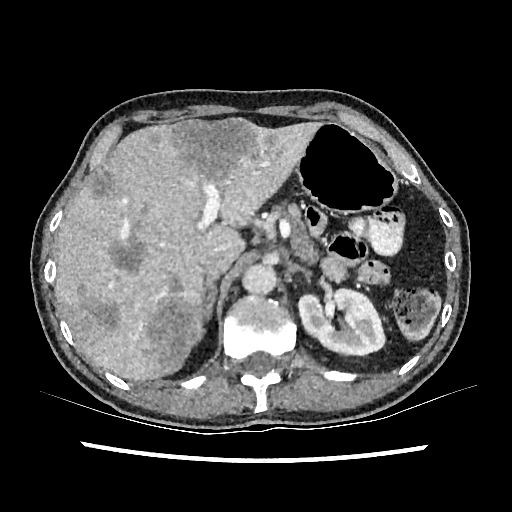

CT image.
{
  "kidney": [
    "<bbox>299, 289, 384, 358</bbox>"
  ],
  "liver_lesion": [
    "<bbox>149, 133, 159, 144</bbox>",
    "<bbox>265, 134, 277, 147</bbox>",
    "<bbox>138, 277, 201, 371</bbox>",
    "<bbox>264, 148, 283, 159</bbox>",
    "<bbox>59, 285, 120, 346</bbox>",
    "<bbox>168, 118, 261, 181</bbox>",
    "<bbox>108, 217, 146, 273</bbox>",
    "<bbox>91, 170, 114, 196</bbox>"
  ],
  "liver": [
    "<bbox>57, 123, 321, 378</bbox>"
  ]
}